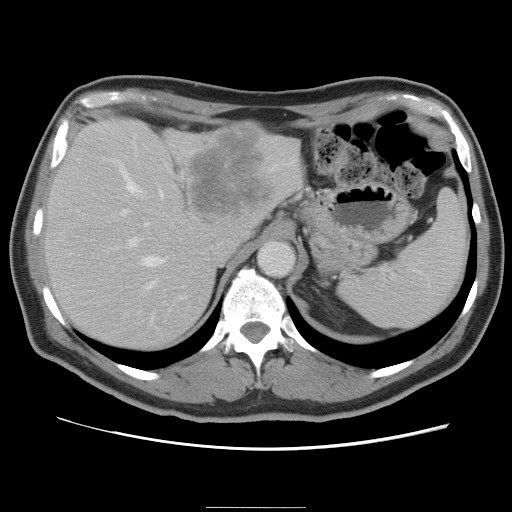
CT, Liver
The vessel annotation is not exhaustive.
12 hepatic vessel regions are bounded by x1=146 y1=281 x2=154 y2=287, x1=114 y1=246 x2=117 y2=248, x1=120 y1=209 x2=127 y2=214, x1=109 y1=158 x2=116 y2=162, x1=145 y1=222 x2=148 y2=224, x1=142 y1=255 x2=164 y2=265, x1=150 y1=316 x2=152 y2=322, x1=100 y1=158 x2=102 y2=160, x1=180 y1=295 x2=183 y2=298, x1=121 y1=167 x2=140 y2=193, x1=129 y1=238 x2=137 y2=245, x1=159 y1=191 x2=163 y2=197. The liver tumor is at x1=190 y1=126 x2=270 y2=214.